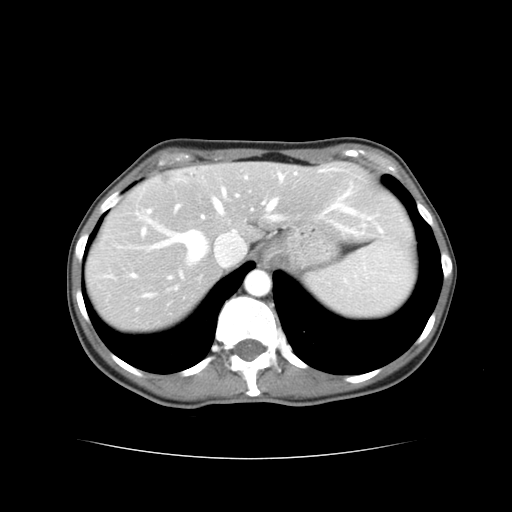 CT scan slice. Liver.
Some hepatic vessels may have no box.
Hepatic vessel — region(215, 201, 221, 211); region(269, 201, 275, 208); region(156, 244, 162, 247); region(170, 231, 204, 260); region(147, 220, 150, 221); region(142, 229, 145, 233); region(177, 206, 178, 208).